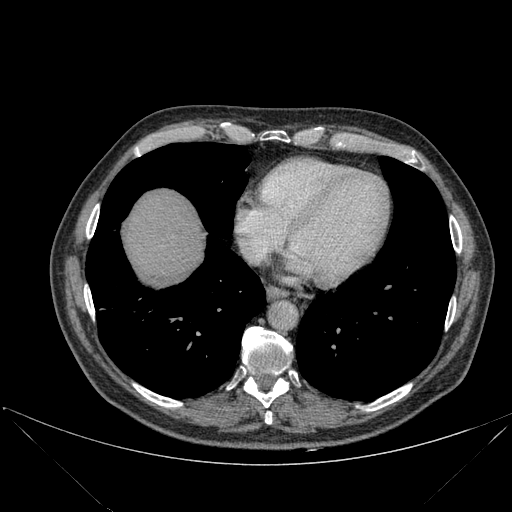 CT slice
<segmentation>
  <bone>box(84, 285, 94, 317); box(445, 298, 455, 329); box(241, 327, 291, 374); box(86, 204, 98, 238); box(244, 377, 288, 407); box(264, 412, 271, 424); box(133, 384, 182, 406); box(366, 384, 411, 410); box(266, 131, 289, 141); box(450, 216, 461, 252)</bone>
  <liver>box(122, 189, 205, 276)</liver>
  <lung>box(85, 142, 265, 398); box(296, 156, 455, 400)</lung>
</segmentation>